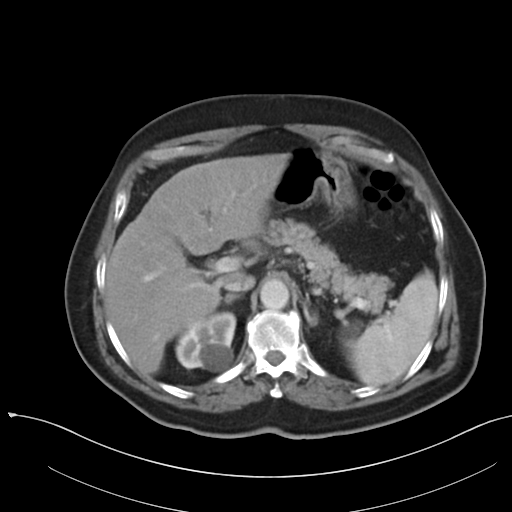

CT slice
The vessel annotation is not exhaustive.
Hepatic vessel at box=[189, 282, 217, 299]; box=[202, 296, 205, 298]; box=[154, 335, 158, 340]; box=[161, 266, 165, 269]; box=[232, 191, 235, 196]; box=[223, 208, 226, 212]; box=[209, 228, 211, 230]; box=[142, 242, 144, 244]; box=[157, 347, 159, 348]; box=[143, 273, 157, 281]; box=[189, 318, 203, 329].